CT scan slice, Field of view 393 mm wide, 1.50 mm slice spacing
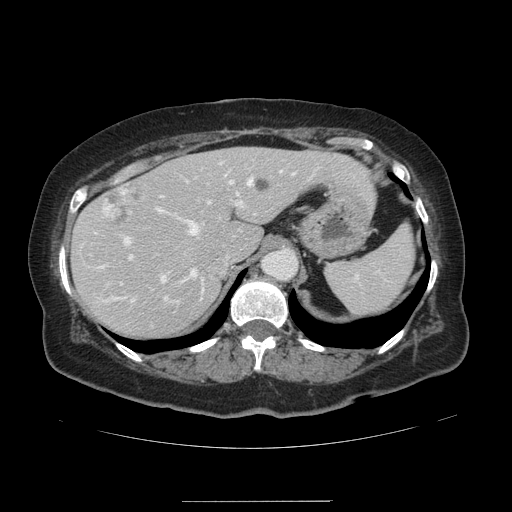
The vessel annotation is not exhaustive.
liver tumor: (left=102, top=186, right=140, bottom=229), (left=257, top=180, right=269, bottom=191) | [15/16] hepatic vessel: (left=129, top=255, right=131, bottom=258), (left=164, top=296, right=176, bottom=301), (left=247, top=178, right=251, bottom=184), (left=207, top=200, right=210, bottom=202), (left=224, top=174, right=226, bottom=175), (left=236, top=192, right=238, bottom=193), (left=160, top=274, right=164, bottom=281), (left=99, top=266, right=101, bottom=267), (left=188, top=221, right=197, bottom=232), (left=219, top=162, right=221, bottom=163), (left=229, top=180, right=232, bottom=182), (left=157, top=208, right=164, bottom=211), (left=234, top=201, right=242, bottom=204), (left=160, top=194, right=162, bottom=196), (left=122, top=235, right=129, bottom=243)